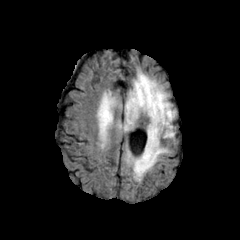
FLAIR MR.
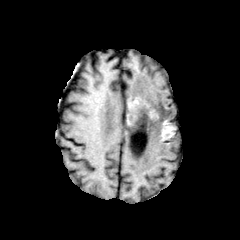
T1-weighted MR of the same slice.
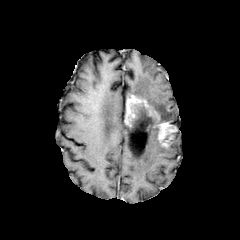
Post-contrast T1-weighted magnetic resonance of the same slice.
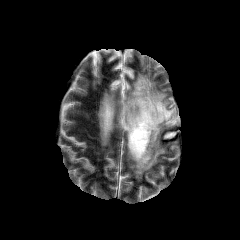
T2-weighted magnetic resonance.
Brain
edema:
  - 126:128:173:181
  - 117:120:135:131
  - 97:91:124:145
  - 128:70:176:129
enhancing_tumor:
  - 156:122:173:138
  - 125:95:148:126
non-enhancing_tumor_core:
  - 126:97:162:135
  - 163:126:175:133